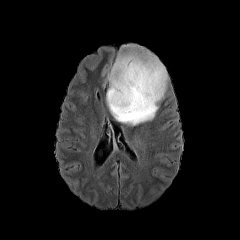
FLAIR MR image.
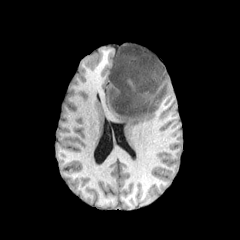
Same slice, T1-weighted magnetic resonance.
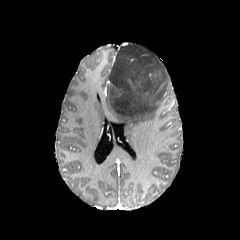
Post-contrast T1-weighted MR image.
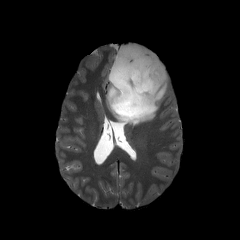
T2-weighted MRI.
Edema: bounding box l=105, t=57, r=168, b=126.